FLAIR MRI.
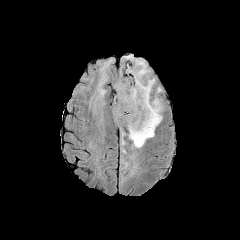
T1-weighted MRI.
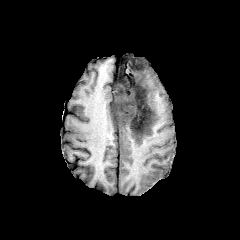
Post-contrast T1-weighted MR.
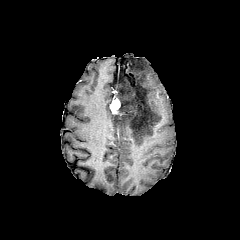
T2-weighted magnetic resonance.
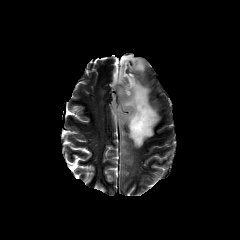
240x240 px, Head
The enhancing tumor is bounded by x1=112, y1=99, x2=121, y2=113. The non-enhancing tumor core is at x1=113, y1=80, x2=151, y2=139. 2 edema regions are bounded by x1=122, y1=154, x2=134, y2=169; x1=116, y1=55, x2=161, y2=149.